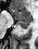

MRI
anterior hippocampus: box(10, 9, 30, 21) | posterior hippocampus: box(17, 21, 30, 29)